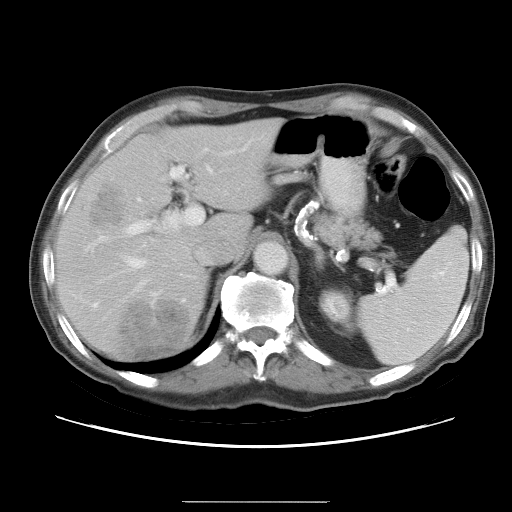
Abdomen | CT image

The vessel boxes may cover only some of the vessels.
hepatic_vessel:
  - l=180, t=274, r=194, b=277
  - l=150, t=290, r=161, b=301
  - l=92, t=303, r=97, b=307
  - l=184, t=206, r=203, b=225
  - l=203, t=148, r=207, b=151
  - l=169, t=166, r=187, b=178
  - l=163, t=211, r=177, b=228
  - l=126, t=220, r=154, b=234
  - l=149, t=238, r=153, b=241
  - l=156, t=227, r=157, b=229
liver_tumor:
  - l=121, t=301, r=189, b=356
  - l=92, t=186, r=127, b=226